FLAIR MR.
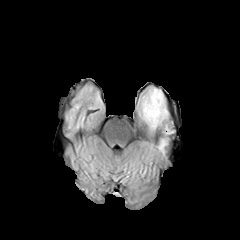
T1-weighted magnetic resonance.
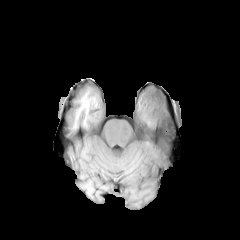
Post-contrast T1-weighted MR image.
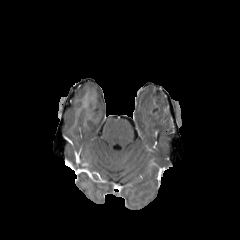
T2-weighted MRI.
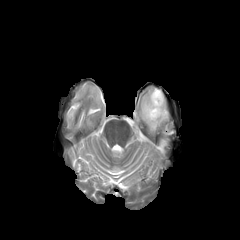
• edema: left=136, top=86, right=157, bottom=132; left=152, top=137, right=168, bottom=157
• non-enhancing tumor core: left=147, top=87, right=173, bottom=133